Field of view 35 mm wide, 1.00 mm slice spacing; Slice 12 of 39; 35x46; MRI slice

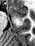
<segmentation>
  <anterior_hippocampus>left=8, top=5, right=27, bottom=20</anterior_hippocampus>
</segmentation>